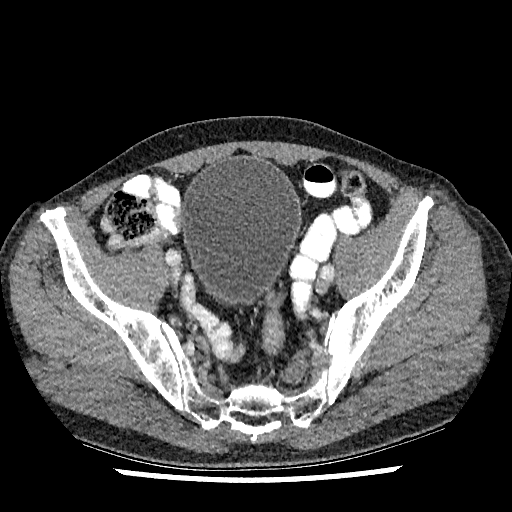 Lower abdomen, Computed tomography
Annotated regions:
* urinary bladder: 181:158:298:305